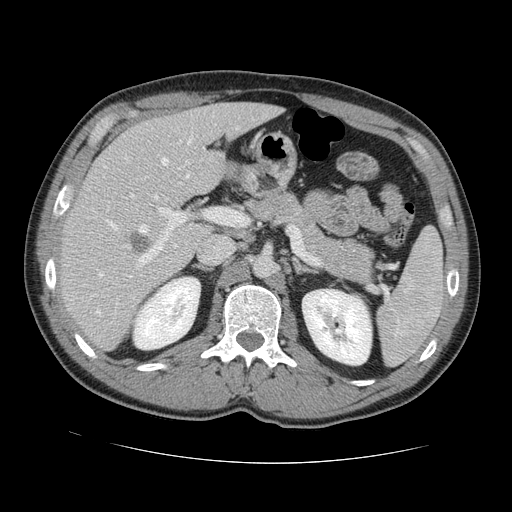
CT.
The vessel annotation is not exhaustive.
Top 15 of 28 hepatic vessel regions = region(124, 274, 131, 280); region(124, 156, 128, 162); region(185, 174, 188, 178); region(139, 225, 147, 232); region(183, 160, 188, 165); region(121, 244, 129, 248); region(137, 240, 161, 266); region(158, 208, 169, 220); region(106, 201, 109, 211); region(96, 309, 100, 315); region(109, 222, 116, 229); region(131, 297, 137, 301); region(161, 158, 167, 164); region(187, 133, 191, 143); region(129, 193, 133, 197).
Liver tumor = region(130, 232, 151, 255).